CT
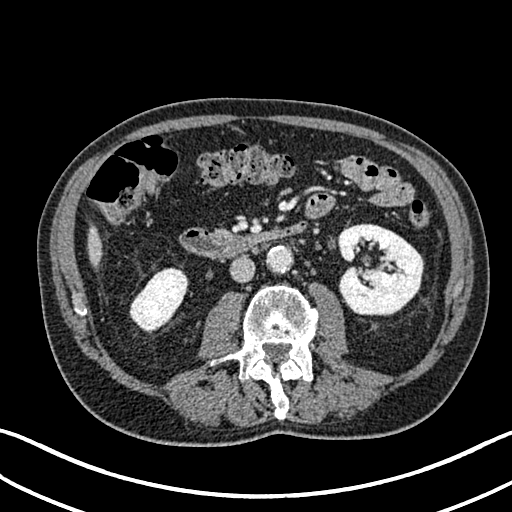 <segmentation>
  <kidney>l=130, t=269, r=186, b=330; l=339, t=224, r=422, b=314</kidney>
  <liver>l=88, t=229, r=101, b=264</liver>
</segmentation>